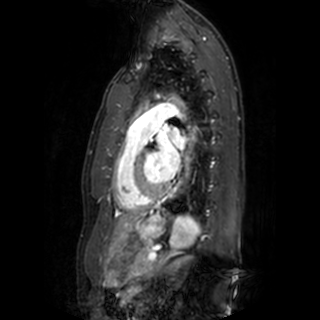 MRI slice.
2 left atrium regions are bounded by <box>156,133,179,180</box>, <box>169,128,184,149</box>.